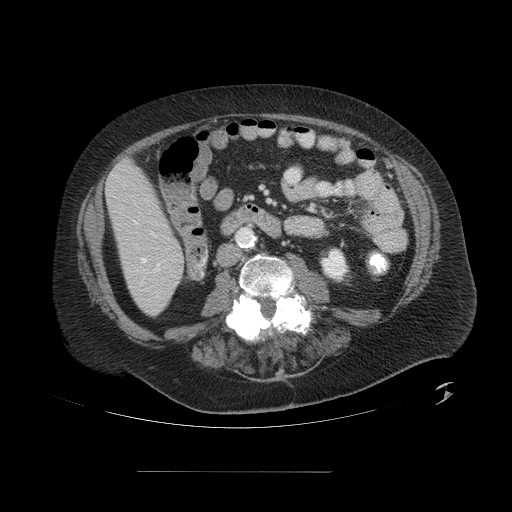

Abdomen; CT
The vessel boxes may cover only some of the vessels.
{
  "hepatic_vessel": [
    "[134, 221, 137, 224]",
    "[150, 231, 154, 235]",
    "[141, 258, 146, 262]",
    "[155, 263, 159, 270]"
  ]
}